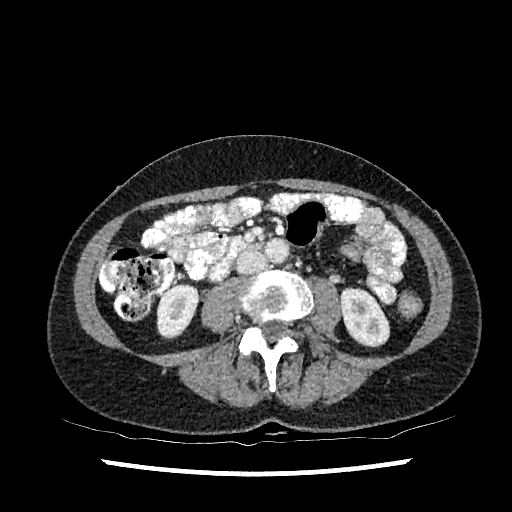
Abdomen | CT slice | Image size 512x512
kidney: (158,285,197,335), (341,289,388,345)